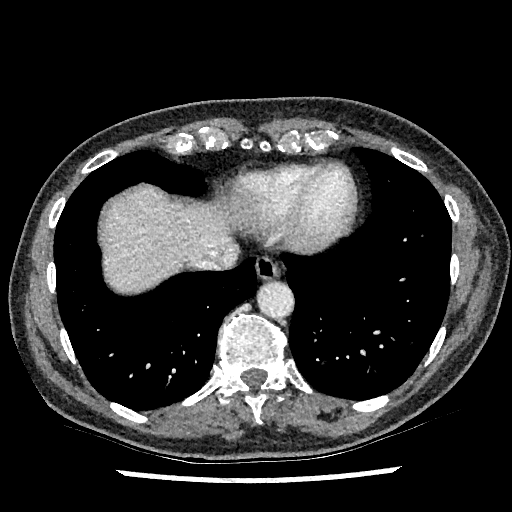 CT slice.

<segmentation>
  <liver>x1=99 y1=186 x2=238 y2=292</liver>
</segmentation>